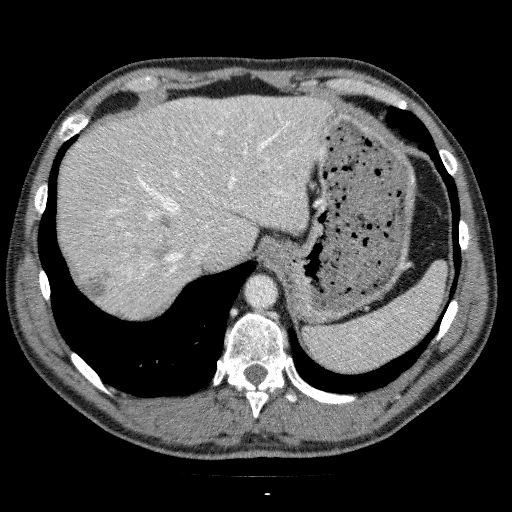

Image size 512x512, Liver, CT

- liver: [59,95,331,319]
- focal liver lesion: [150,235,174,261], [114,308,127,317], [230,149,238,159], [158,216,173,229], [65,253,110,300]